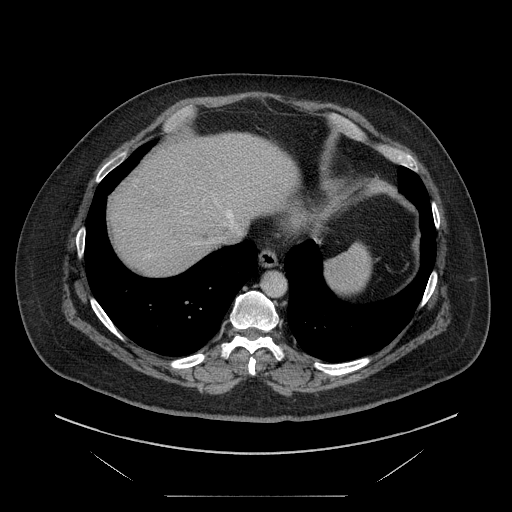 Liver | CT image
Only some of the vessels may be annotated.
Hepatic vessel at left=206, top=206, right=241, bottom=243.